Slice 122 of 192; Abdomen; Image size 512x512; CT image
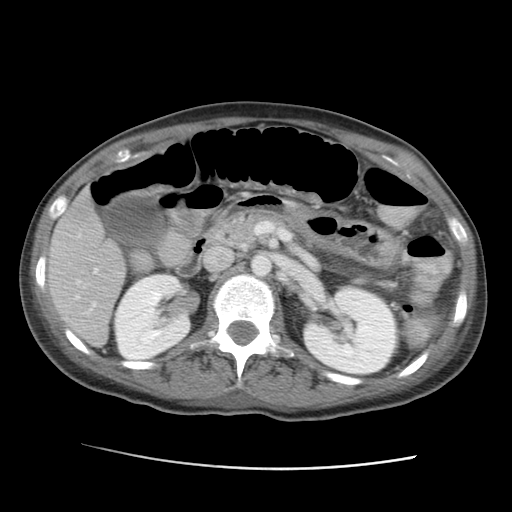 Kidney = bbox=[115, 275, 189, 359]; bbox=[304, 287, 397, 373].
Liver = bbox=[48, 185, 124, 345].